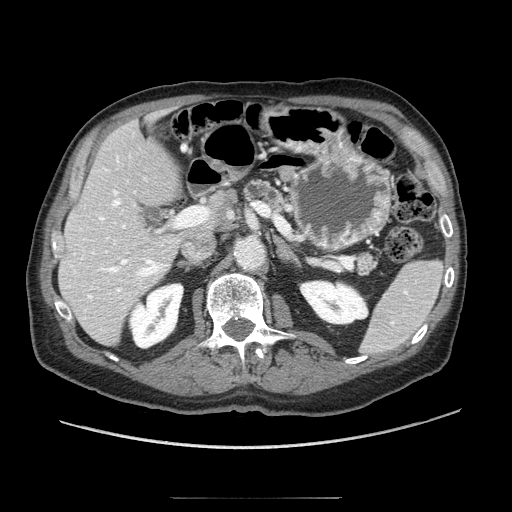

Computed tomography; Image size 512x512

Pancreas: bbox=[358, 253, 374, 273]; bbox=[243, 181, 284, 211].